Abdomen | CT scan slice
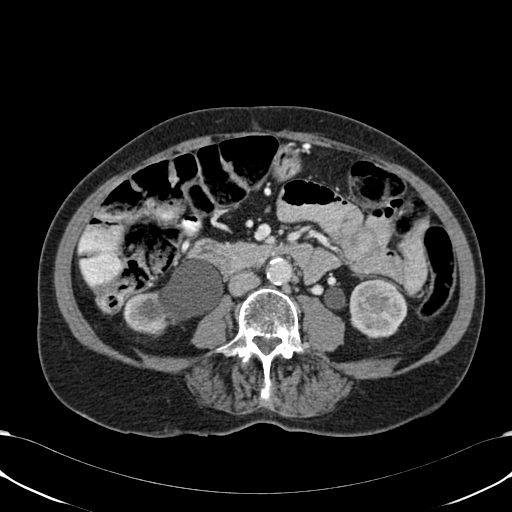
{"kidney": ["[350,280,406,337]", "[124,291,223,334]"]}